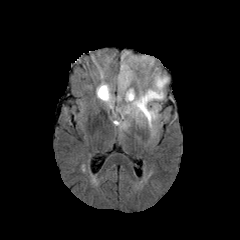
FLAIR MR image.
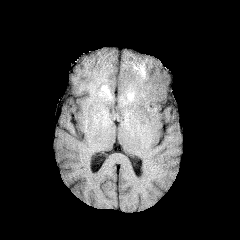
T1-weighted magnetic resonance.
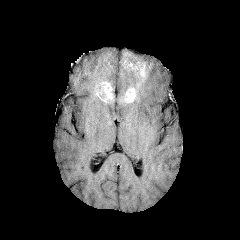
Post-contrast T1-weighted MR.
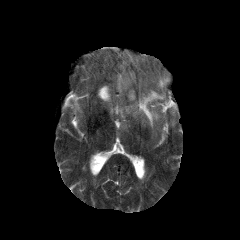
T2-weighted MR.
Edema — (123,74,168,132), (113,52,141,101).
Enhancing tumor — (125,88,135,102), (100,84,111,101).